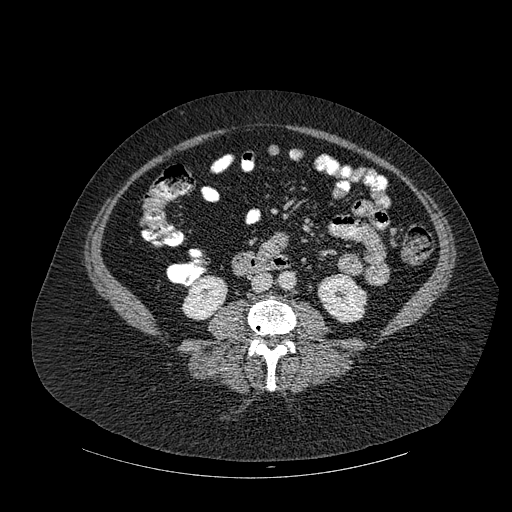
CT slice, 512x512 px, Abdomen
Bone at 248, 298, 295, 390.
Kidney at 318, 274, 365, 321; 183, 276, 226, 319.